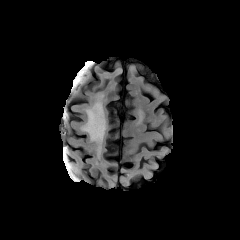
FLAIR MRI.
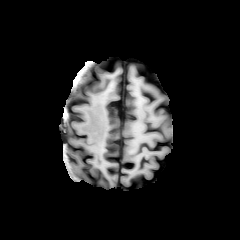
T1-weighted magnetic resonance.
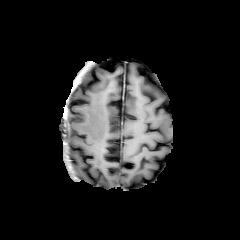
Post-contrast T1-weighted magnetic resonance.
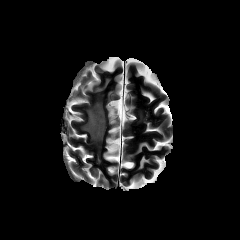
Same slice, T2-weighted MR.
Brain
Findings:
• edema: bbox(81, 98, 105, 143)